Slice 81 of 148 | 512x512 px | CT image

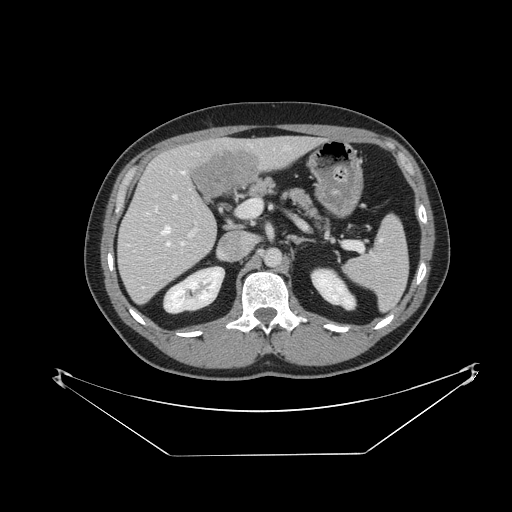

spleen:
  - 344 215 407 310